240x240, Head
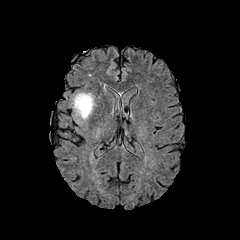
FLAIR MR image.
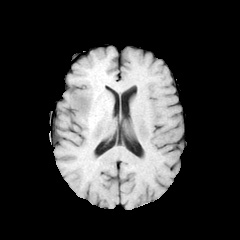
T1-weighted magnetic resonance.
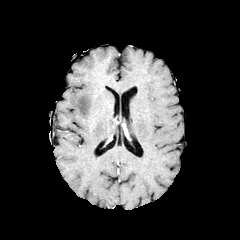
Post-contrast T1-weighted MR image.
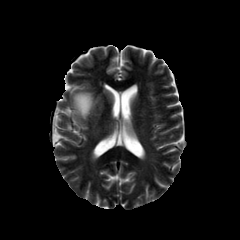
Same slice, T2-weighted MRI.
edema:
  - <bbox>72, 92, 94, 118</bbox>